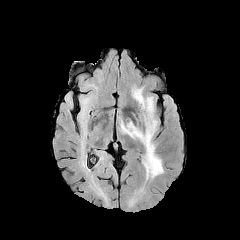
FLAIR MRI.
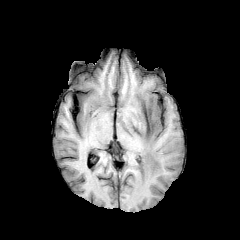
Same slice, T1-weighted MRI.
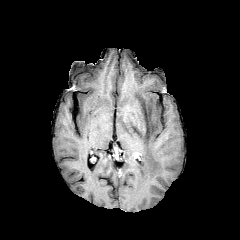
Post-contrast T1-weighted MRI.
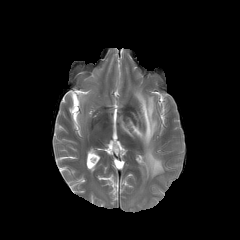
T2-weighted MR image.
Brain
<segmentation>
  <edema>rect(120, 88, 163, 179)</edema>
  <non-enhancing_tumor_core>rect(144, 109, 151, 131)</non-enhancing_tumor_core>
</segmentation>